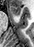
Hippocampus. MRI. Anterior hippocampus = left=10, top=6, right=20, bottom=15.